Slice 42/155, Head, Image width 240 mm
FLAIR MRI.
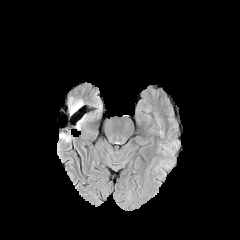
T1-weighted MR image.
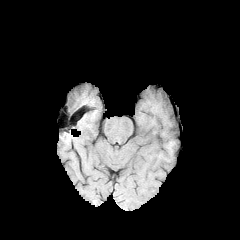
Post-contrast T1-weighted MR.
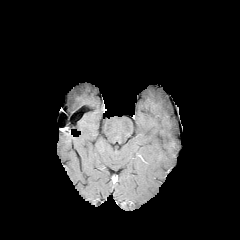
T2-weighted MR.
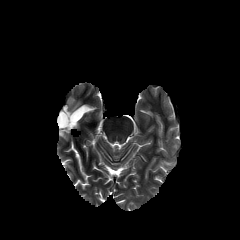
<segmentation>
  <edema>(68, 98, 82, 116)</edema>
</segmentation>